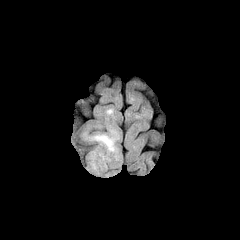
FLAIR MR.
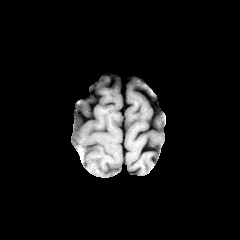
T1-weighted magnetic resonance.
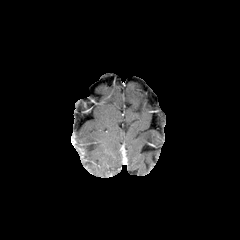
Post-contrast T1-weighted MR.
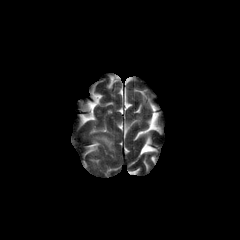
T2-weighted MRI of the same slice.
Head
Annotated regions:
* edema: (x1=91, y1=135, x2=114, y2=150)